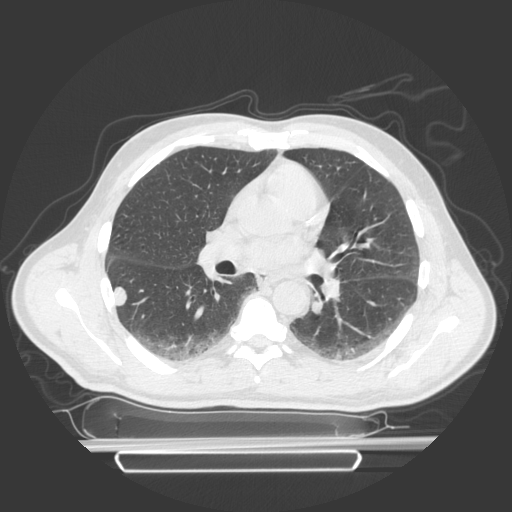 512x512 px; CT
Lung tumor: <box>114,287,126,305</box>.